Image size 512x512, CT image 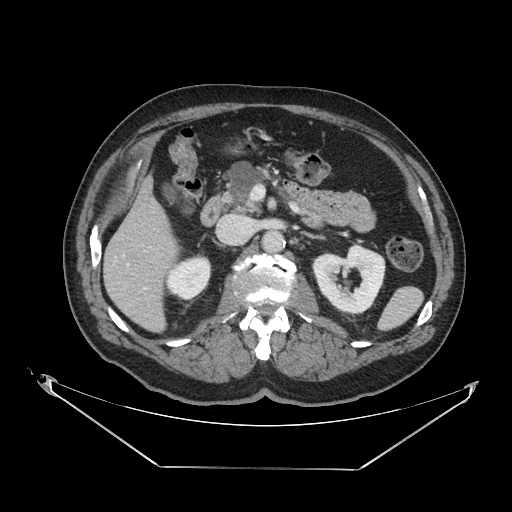
<segmentation>
  <pancreas>bbox(223, 162, 270, 214); bbox(299, 207, 326, 230)</pancreas>
  <pancreatic_tumor>bbox(226, 162, 262, 203)</pancreatic_tumor>
</segmentation>